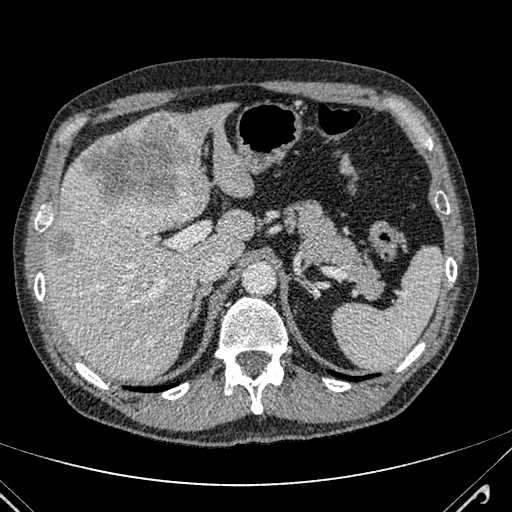

CT scan slice; Liver
Findings:
- liver: x1=92 y1=120 x2=146 y2=146, x1=47 y1=155 x2=253 y2=379, x1=157 y1=103 x2=251 y2=195
- liver lesion: x1=51 y1=234 x2=73 y2=255, x1=81 y1=116 x2=207 y2=211